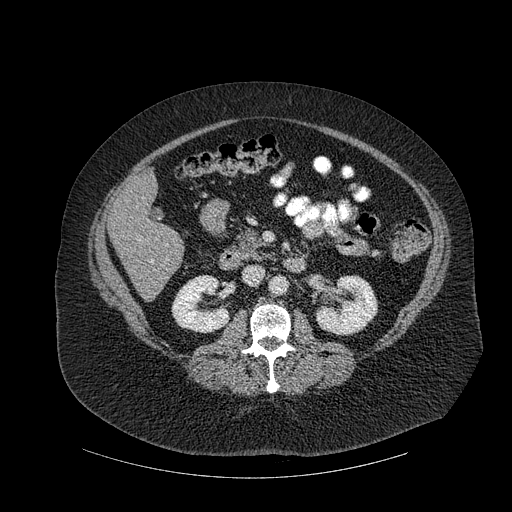 Computed tomography; 512x512 px

Annotated regions:
* kidney: [x1=317, y1=276, x2=376, y2=334], [x1=172, y1=275, x2=228, y2=332]
* bone: [x1=242, y1=304, x2=294, y2=392], [x1=357, y1=188, x2=367, y2=199]
* liver: [x1=108, y1=173, x2=184, y2=297]